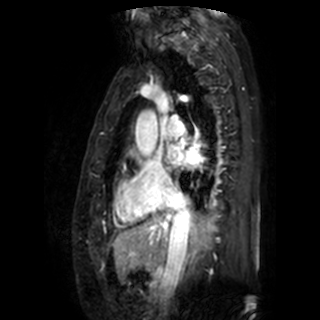

320x320 px; MR image
Left atrium: bounding box <bbox>169, 146, 202, 166</bbox>.